FLAIR magnetic resonance.
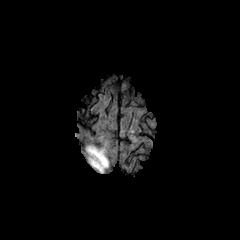
T1-weighted MR image.
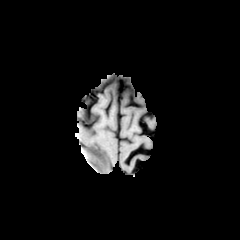
Post-contrast T1-weighted magnetic resonance.
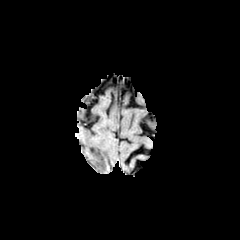
T2-weighted MR.
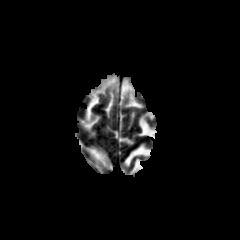
Image size 240x240.
<segmentation>
  <edema>(86,146,108,172)</edema>
</segmentation>